Computed tomography. Image size 512x512. Liver.

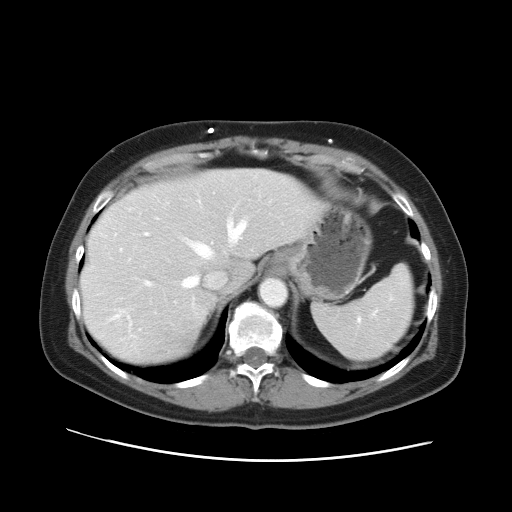
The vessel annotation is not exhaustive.
<segmentation>
  <hepatic_vessel>226,202,249,245; 155,217,158,219; 117,309,125,315; 180,236,214,259; 181,275,199,288; 145,281,151,286; 119,248,122,251</hepatic_vessel>
</segmentation>